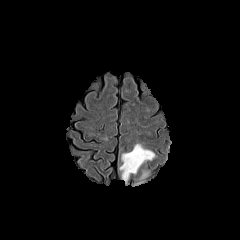
FLAIR MR image.
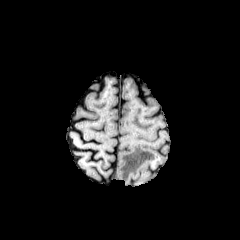
Same slice, T1-weighted MR image.
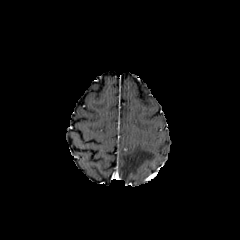
Same slice, post-contrast T1-weighted MR image.
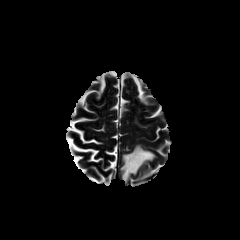
T2-weighted magnetic resonance.
Brain, Image size 240x240
{"edema": ["(119, 144, 155, 182)", "(137, 172, 148, 184)"]}